CT slice. Pelvis. 512x512. Field of view 344 mm wide, 0.80 mm slice spacing. 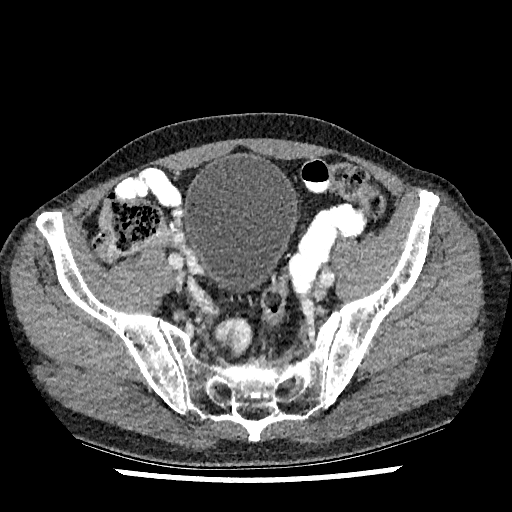

The urinary bladder appears at left=184, top=156, right=295, bottom=291.